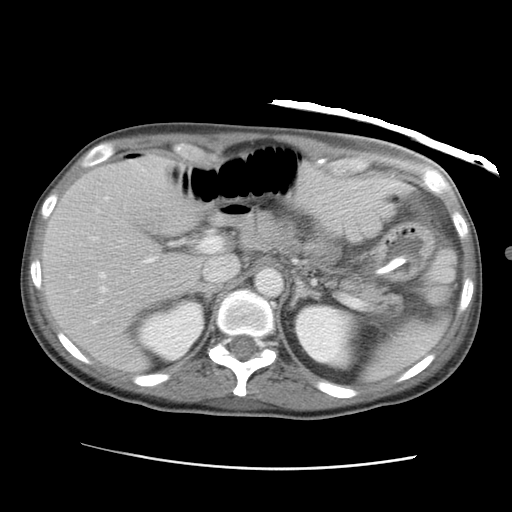
Computed tomography
<segmentation>
  <liver>(x1=179, y1=237, x2=223, y2=254), (x1=42, y1=154, x2=236, y2=371), (x1=295, y1=174, x2=409, y2=225)</liver>
  <kidney>(x1=140, y1=303, x2=202, y2=359), (x1=295, y1=306, x2=351, y2=366)</kidney>
</segmentation>